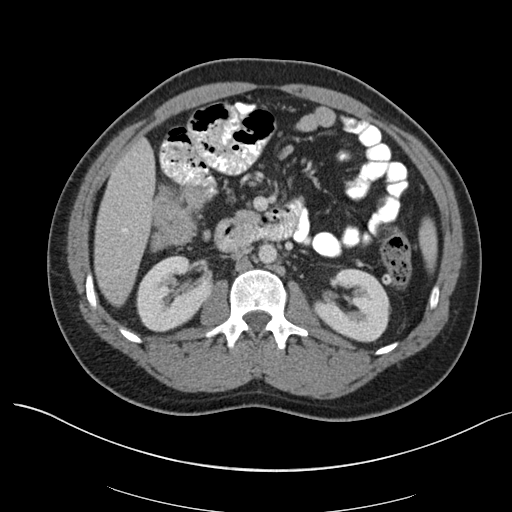
CT image
colon tumor: x1=155 y1=186 x2=203 y2=244